Slice index 497 | Computed tomography

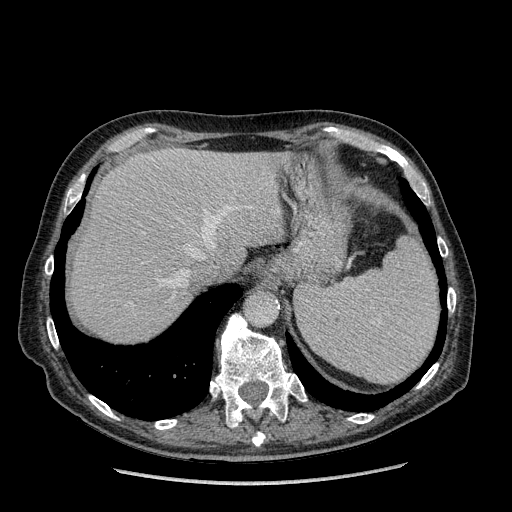 liver:
  - (71, 147, 285, 342)